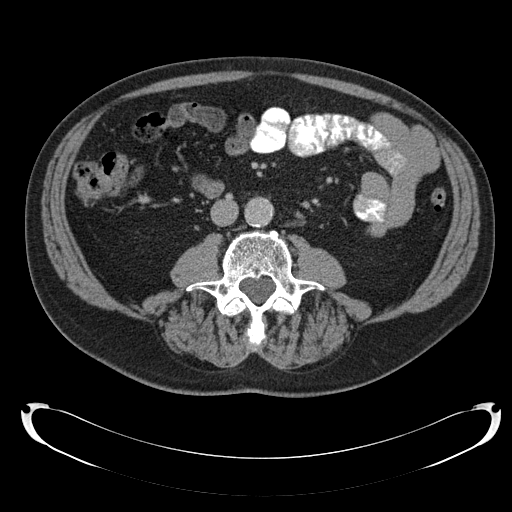
CT slice; 512x512 px

Colon tumor — left=96, top=155, right=127, bottom=188.